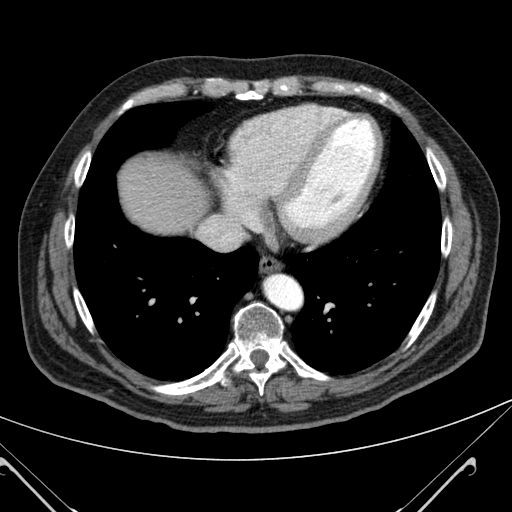
CT slice. Image size 512x512.
Liver = l=118, t=155, r=209, b=235.